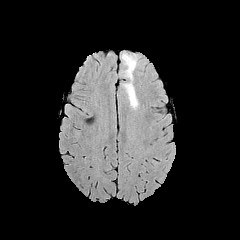
FLAIR magnetic resonance.
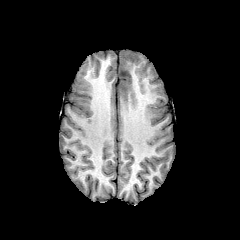
T1-weighted magnetic resonance.
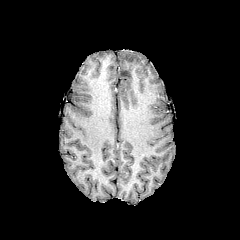
Post-contrast T1-weighted MR image of the same slice.
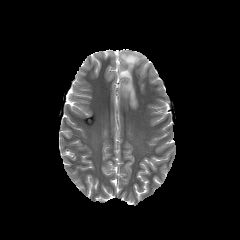
Same slice, T2-weighted magnetic resonance.
The edema appears at <bbox>120, 52, 141, 108</bbox>.